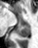
Hippocampus. MR. Posterior hippocampus: [16,23,31,37].